Image width 240 mm
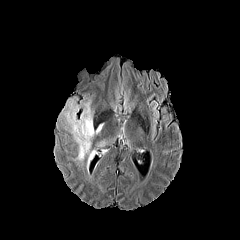
FLAIR MR.
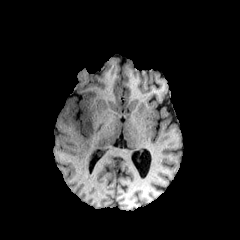
Same slice, T1-weighted MRI.
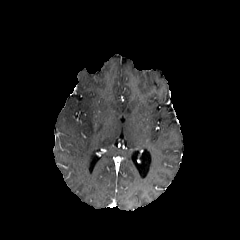
Post-contrast T1-weighted MR image of the same slice.
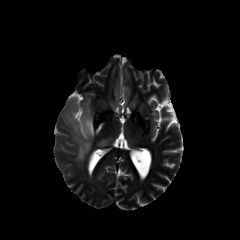
T2-weighted MR image.
2 edema regions are located at {"x1": 68, "y1": 104, "x2": 104, "y2": 162}, {"x1": 87, "y1": 150, "x2": 95, "y2": 172}.